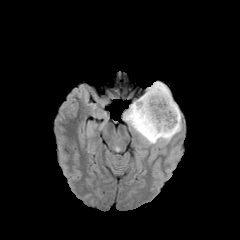
FLAIR MR image.
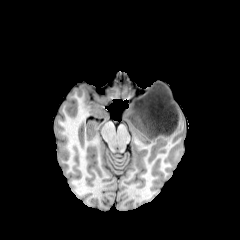
Same slice, T1-weighted MRI.
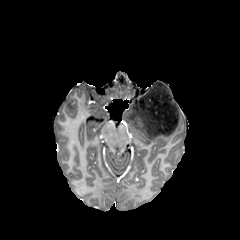
Post-contrast T1-weighted MRI.
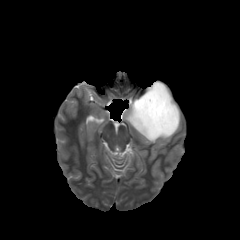
T2-weighted MR.
Brain
The edema is at rect(123, 101, 181, 151). The non-enhancing tumor core lies within rect(132, 82, 178, 137).